FLAIR MR image.
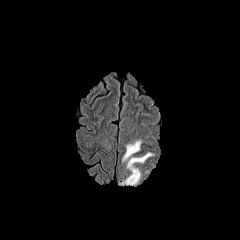
T1-weighted MR image.
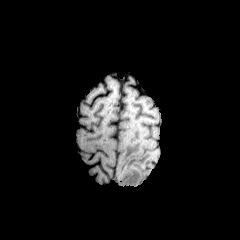
Post-contrast T1-weighted magnetic resonance.
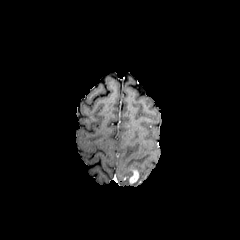
T2-weighted MR image.
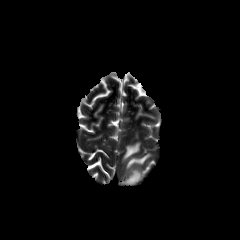
3 edema regions are located at 122,141,140,162; 118,177,134,186; 127,153,152,168. The enhancing tumor is at 129,168,139,183.